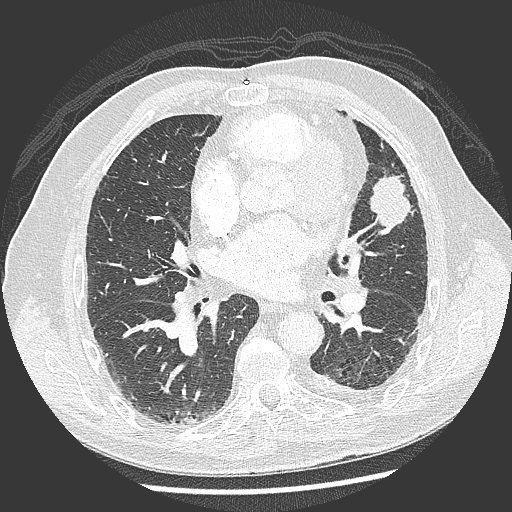
Chest | CT image
Lung tumor: bounding box 371,177,409,226.